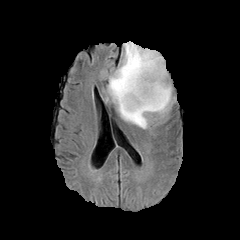
FLAIR magnetic resonance.
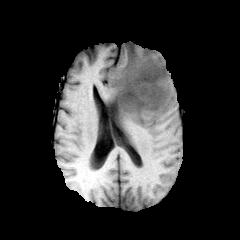
Same slice, T1-weighted MR.
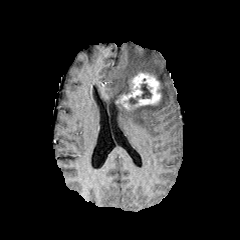
Post-contrast T1-weighted magnetic resonance.
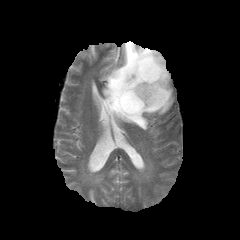
Same slice, T2-weighted MR image.
Image size 240x240
Non-enhancing tumor core at 129:84:151:104.
Edema at 104:41:174:129.
Enhancing tumor at 116:72:162:111.